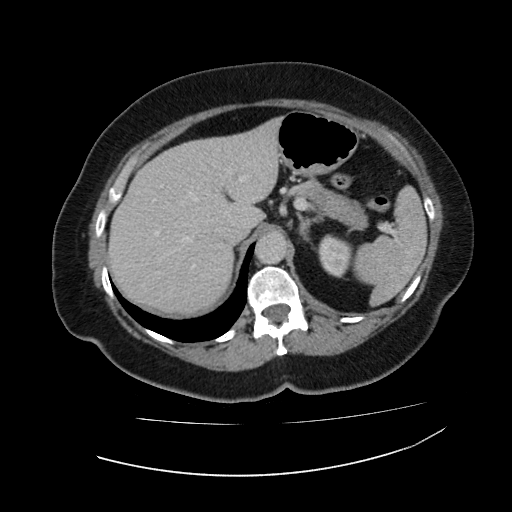

CT scan slice, 512x512 px, Abdomen

The liver appears at x1=108, y1=119, x2=280, y2=313. The kidney is at x1=319, y1=235, x2=351, y2=276.